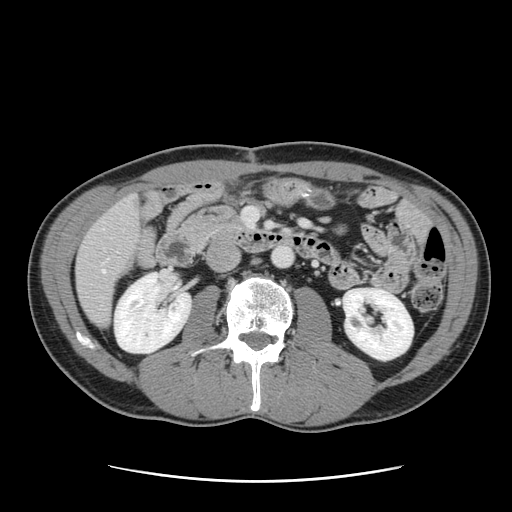

512x512, CT scan slice, Liver
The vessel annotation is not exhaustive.
The hepatic vessel is located at rect(102, 269, 104, 273).